Brain. Slice 105/155.
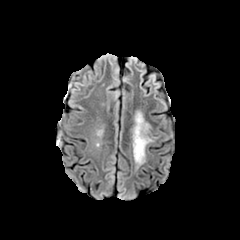
FLAIR magnetic resonance.
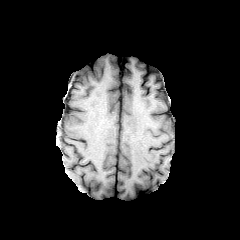
T1-weighted MR image of the same slice.
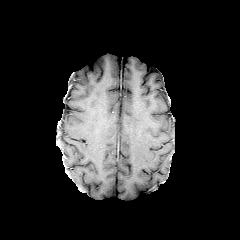
Post-contrast T1-weighted MR image.
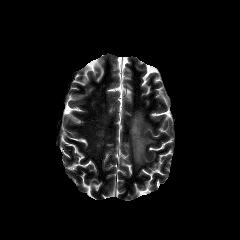
Same slice, T2-weighted MRI.
Annotated regions:
- edema: x1=132, y1=112, x2=152, y2=164